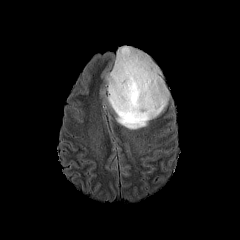
FLAIR MRI.
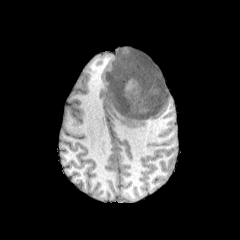
T1-weighted magnetic resonance.
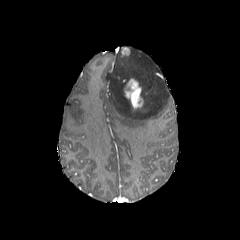
Same slice, post-contrast T1-weighted MRI.
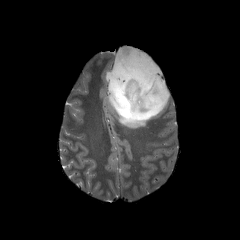
T2-weighted MR image of the same slice.
Head
<segmentation>
  <edema>[x1=109, y1=52, x2=171, y2=129]</edema>
  <enhancing_tumor>[x1=121, y1=46, x2=130, y2=56], [x1=123, y1=77, x2=145, y2=111]</enhancing_tumor>
</segmentation>